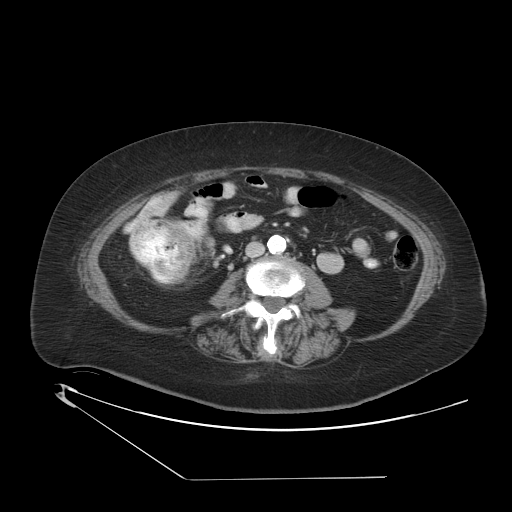

CT image
colon_tumor:
  - box=[154, 223, 194, 276]